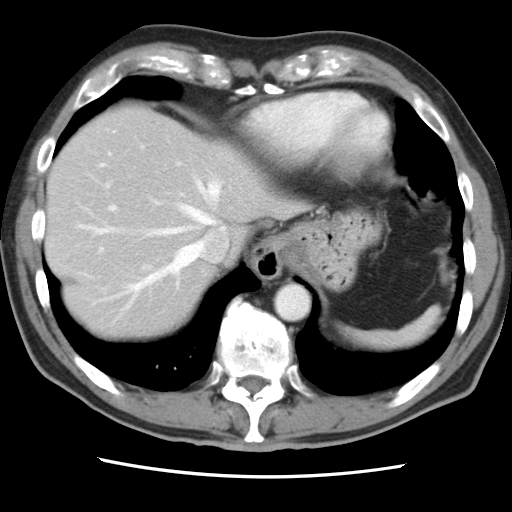
Abdomen; CT image

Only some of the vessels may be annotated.
Most prominent 15 of 20 hepatic vessel regions: bounding box x1=100 y1=247 x2=103 y2=250, x1=182 y1=208 x2=185 y2=210, x1=106 y1=183 x2=109 y2=187, x1=155 y1=201 x2=158 y2=203, x1=174 y1=269 x2=179 y2=274, x1=144 y1=265 x2=150 y2=269, x1=186 y1=212 x2=199 y2=220, x1=124 y1=280 x2=150 y2=296, x1=125 y1=302 x2=130 y2=308, x1=78 y1=224 x2=110 y2=233, x1=197 y1=181 x2=220 y2=199, x1=110 y1=206 x2=116 y2=210, x1=177 y1=281 x2=178 y2=286, x1=151 y1=228 x2=188 y2=234, x1=100 y1=164 x2=104 y2=166.